CT image | Image size 512x512 | Slice 103/241

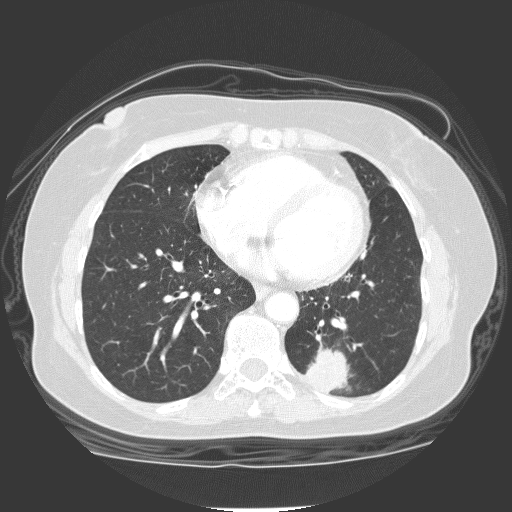 Segmented structures:
- lung tumor: <bbox>306, 349, 356, 392</bbox>